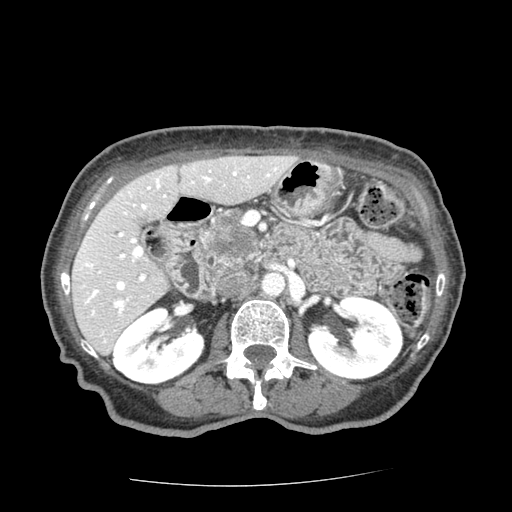 Computed tomography.
Segmented structures:
• pancreatic tumor: 207, 211, 256, 260
• pancreas: 197, 211, 259, 277